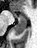

Image size 37x48 | MR image
posterior hippocampus: rect(13, 20, 25, 35) | anterior hippocampus: rect(12, 13, 26, 19)